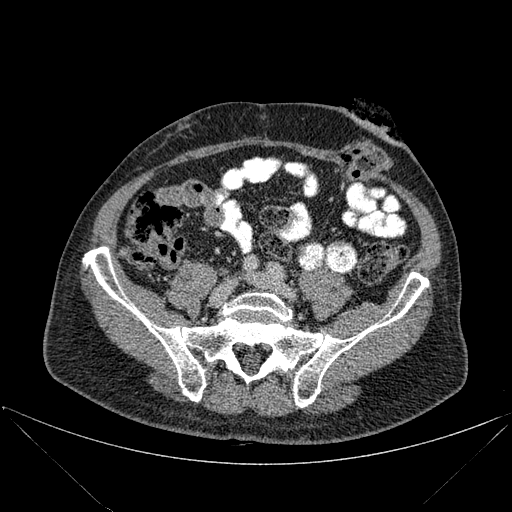

CT image, 512x512

Bone = left=83, top=247, right=428, bottom=407.